MRI. Slice 20 of 37.

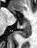 Posterior hippocampus: (left=16, top=22, right=30, bottom=37).